CT image, Slice 67/112

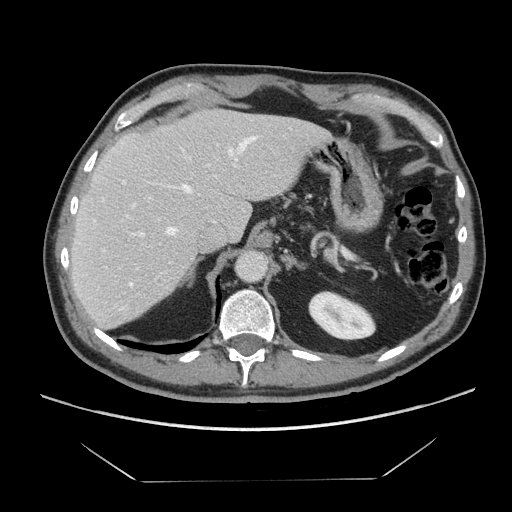
The pancreas appears at 326, 250, 335, 260.